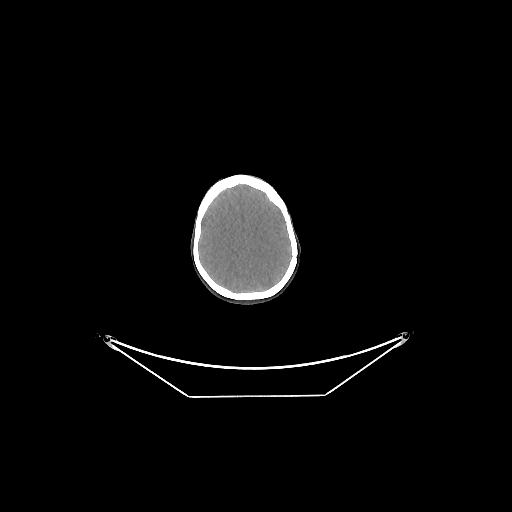 CT scan slice

Brain = (198, 185, 292, 292).